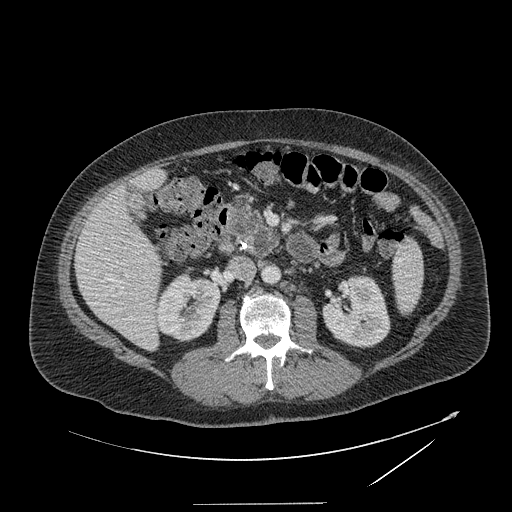
CT slice; Image size 512x512
{
  "pancreas": [
    "x1=233 y1=205 x2=280 y2=256"
  ]
}